Slice index 10 | MRI
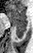

posterior hippocampus: bbox(13, 23, 27, 38) | anterior hippocampus: bbox(9, 5, 27, 22)